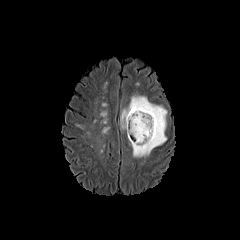
FLAIR magnetic resonance.
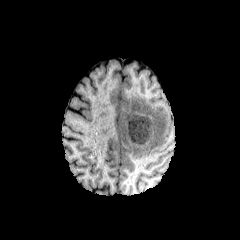
T1-weighted MRI.
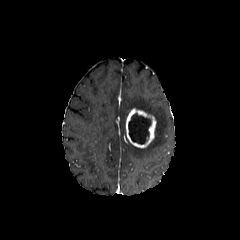
Same slice, post-contrast T1-weighted MRI.
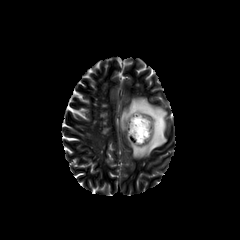
Same slice, T2-weighted MRI.
Brain
enhancing_tumor:
  - 125,108,156,148
edema:
  - 120,97,166,158
non-enhancing_tumor_core:
  - 128,113,151,144